Pelvis, Slice 127/629, Computed tomography, Field of view 400 mm wide, 0.70 mm slice spacing
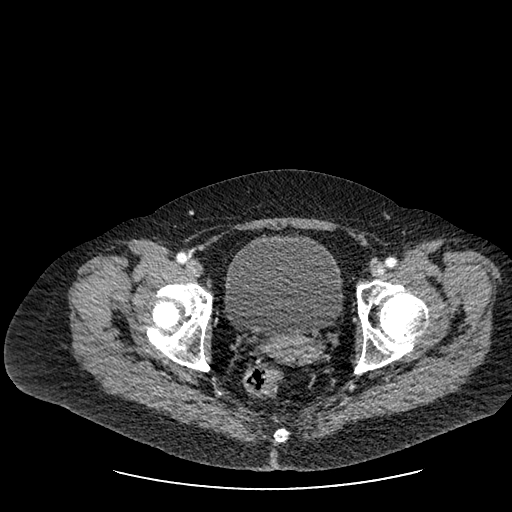

urinary_bladder:
  - [225,233,341,337]